FLAIR MR.
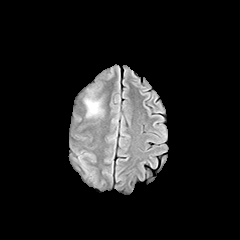
T1-weighted MR image.
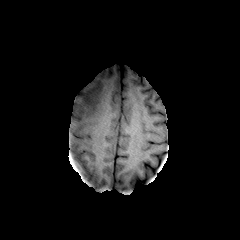
Post-contrast T1-weighted MRI.
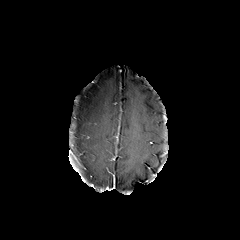
T2-weighted MR image.
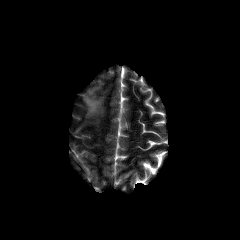
Edema at {"x1": 85, "y1": 97, "x2": 101, "y2": 116}.